CT | Image width 430 mm

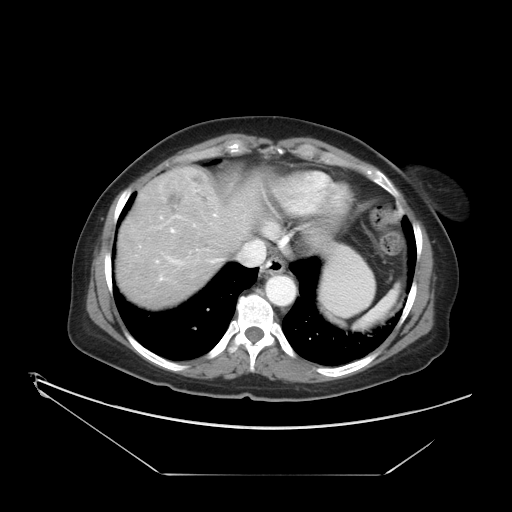
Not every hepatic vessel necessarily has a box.
Findings:
* hepatic vessel: 160, 277, 162, 279; 212, 261, 213, 262; 171, 228, 174, 232; 167, 257, 180, 263
* liver tumor: 168, 195, 179, 205; 191, 176, 202, 185